240x240. Head.
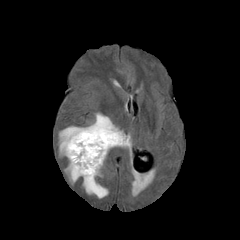
FLAIR MRI.
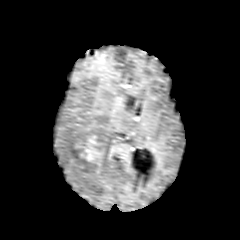
T1-weighted MR image.
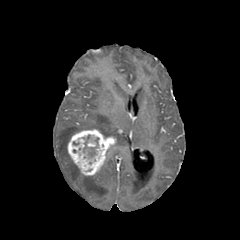
Post-contrast T1-weighted magnetic resonance of the same slice.
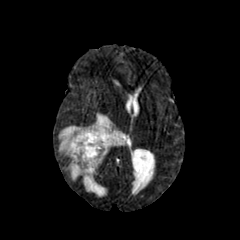
T2-weighted MRI.
Segmented structures:
• non-enhancing tumor core: x1=84, y1=148, x2=94, y2=156
• edema: x1=85, y1=113, x2=131, y2=147; x1=59, y1=126, x2=82, y2=181; x1=83, y1=176, x2=108, y2=197
• enhancing tumor: x1=67, y1=127, x2=116, y2=176